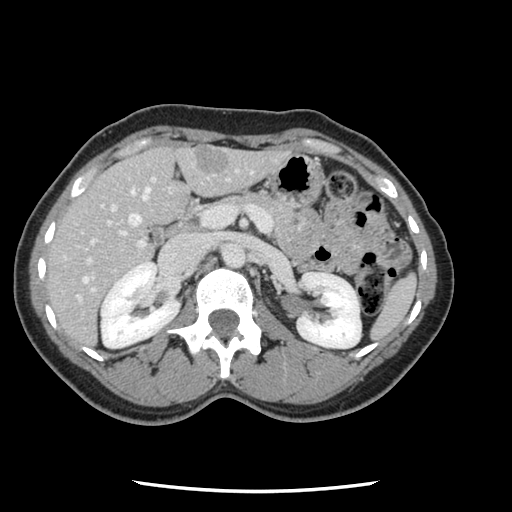 CT. Abdomen.
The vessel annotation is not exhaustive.
Hepatic vessel = (78,296,79,299), (131,189,134,193), (91,288,93,290), (110,205,115,209), (143,188,149,198), (88,259,90,260), (138,240,143,246), (129,214,140,224), (120,231,124,234), (91,239,94,242), (152,178,153,180), (83,276,91,281).
Liver tumor = (195,151,229,172).